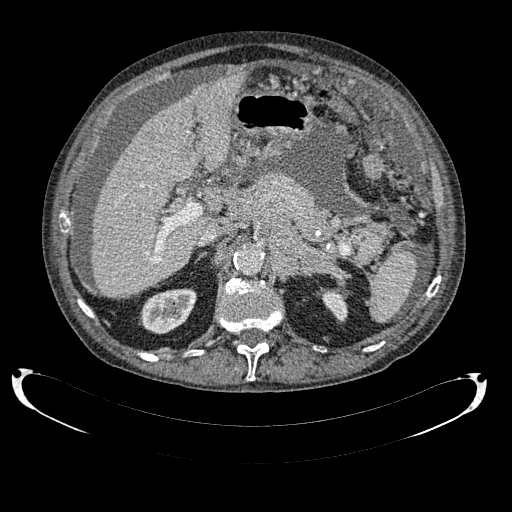

CT slice. 2 kidney regions are bounded by (142, 289, 195, 332), (323, 291, 347, 320). The liver lies within (92, 71, 247, 297).